Slice 116/155.
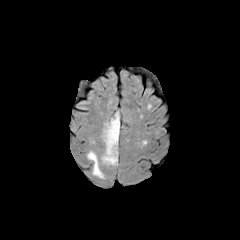
FLAIR MRI.
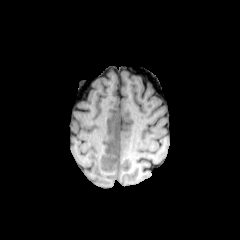
T1-weighted magnetic resonance.
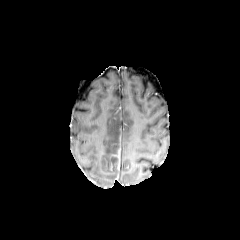
Post-contrast T1-weighted magnetic resonance.
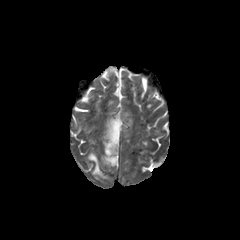
Same slice, T2-weighted magnetic resonance.
2 edema regions are located at left=101, top=112, right=119, bottom=165; left=87, top=151, right=104, bottom=178. The non-enhancing tumor core appears at left=110, top=147, right=118, bottom=166. The enhancing tumor is at left=113, top=149, right=120, bottom=166.